Slice index 8. MRI slice. 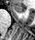
The anterior hippocampus is at (14, 5, 25, 13).